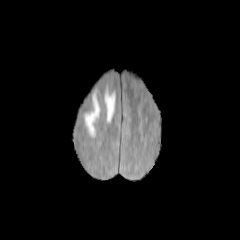
FLAIR MR image.
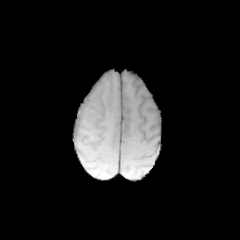
T1-weighted MRI.
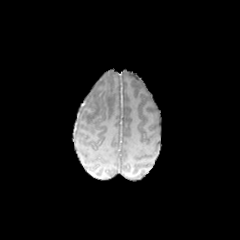
Post-contrast T1-weighted MRI.
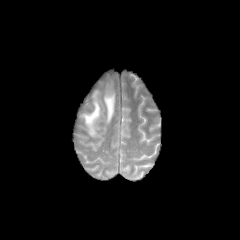
T2-weighted magnetic resonance of the same slice.
edema: rect(103, 88, 115, 123); rect(81, 92, 100, 137)